Brain. Slice index 77. Field of view 240 mm wide, 1.00 mm slice spacing.
FLAIR MR.
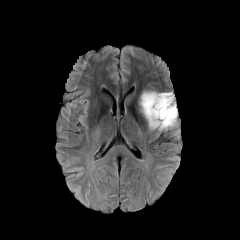
T1-weighted MR.
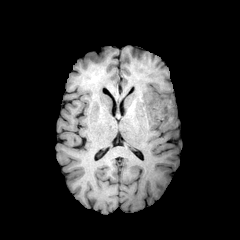
Post-contrast T1-weighted MRI.
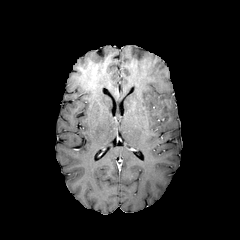
T2-weighted MR image.
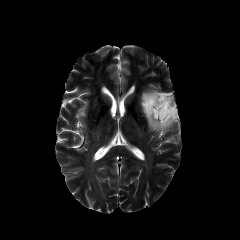
The edema is bounded by {"x1": 139, "y1": 89, "x2": 177, "y2": 132}. The non-enhancing tumor core appears at {"x1": 146, "y1": 95, "x2": 175, "y2": 123}.